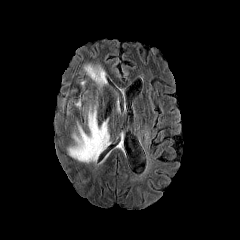
FLAIR MRI.
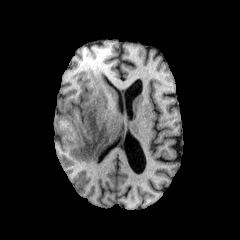
Same slice, T1-weighted MRI.
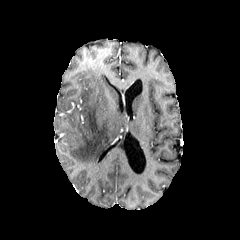
Post-contrast T1-weighted MRI.
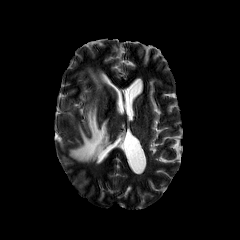
T2-weighted MR of the same slice.
Brain | 240x240 px
<segmentation>
  <edema><box>84,66,107,90</box>, <box>67,97,111,163</box></edema>
</segmentation>